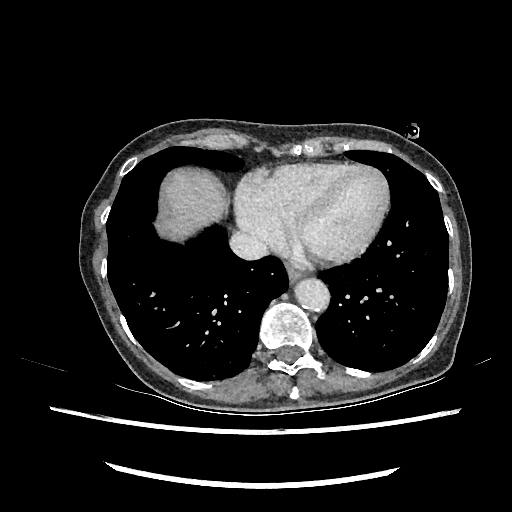 Abdomen, Computed tomography

The liver is located at box=[167, 172, 223, 233].